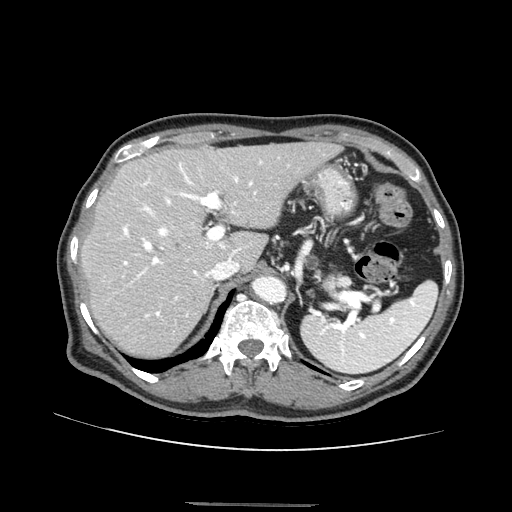

Computed tomography. 512x512 px.

The pancreas appears at region(326, 274, 348, 287).